CT image, Abdomen, Slice index 447 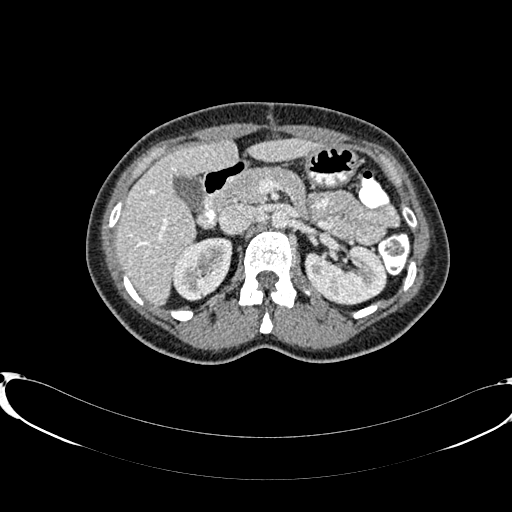
liver: region(116, 140, 236, 304); region(250, 139, 316, 160) | kidney: region(306, 245, 385, 302); region(174, 240, 230, 299)